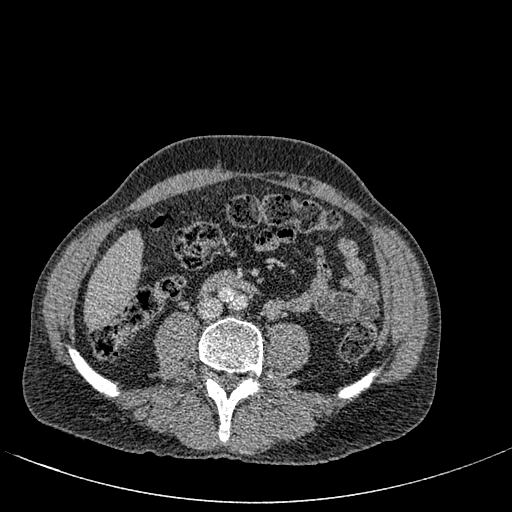
CT
Liver = left=85, top=232, right=140, bottom=324.